Slice index 56, Image size 240x240
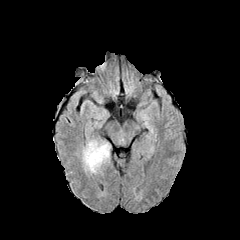
FLAIR MRI.
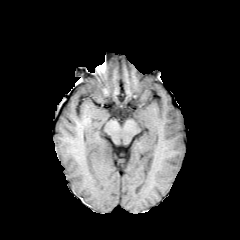
T1-weighted MR.
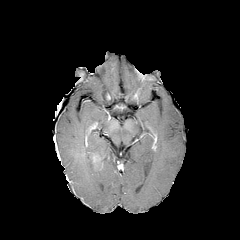
Post-contrast T1-weighted magnetic resonance.
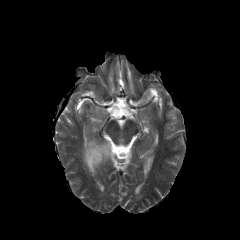
Same slice, T2-weighted MR image.
Enhancing tumor at [x1=90, y1=152, x2=105, y2=167].
Edema at [x1=79, y1=138, x2=111, y2=175].